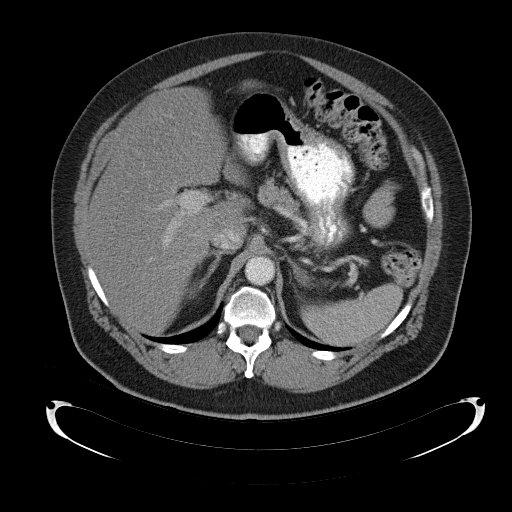
CT slice. 512x512. <segmentation>
  <spleen>rect(303, 286, 401, 346)</spleen>
</segmentation>